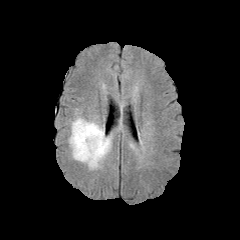
FLAIR MR.
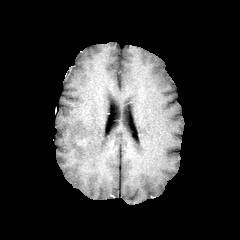
Same slice, T1-weighted MR image.
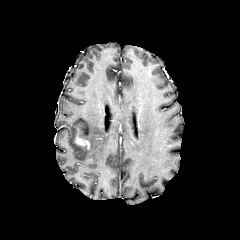
Same slice, post-contrast T1-weighted MR image.
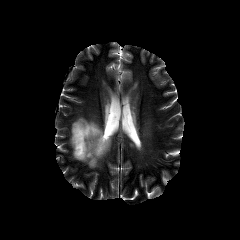
T2-weighted MR image.
The edema is at 68,116,113,169. The enhancing tumor is located at 76,137,89,148.